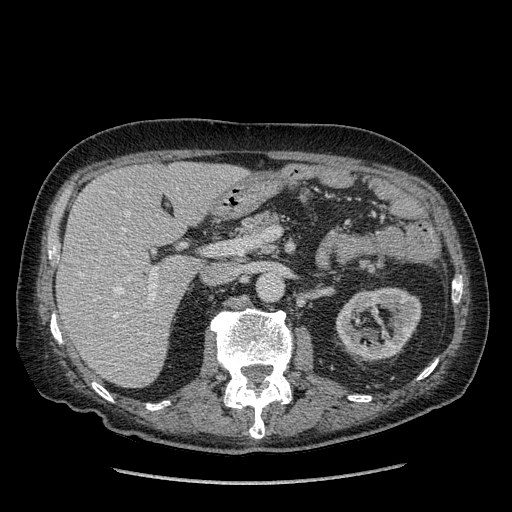
Computed tomography. 512x512. Liver. Kidney = (336,287,420,360).
Liver = (56,162,244,387).